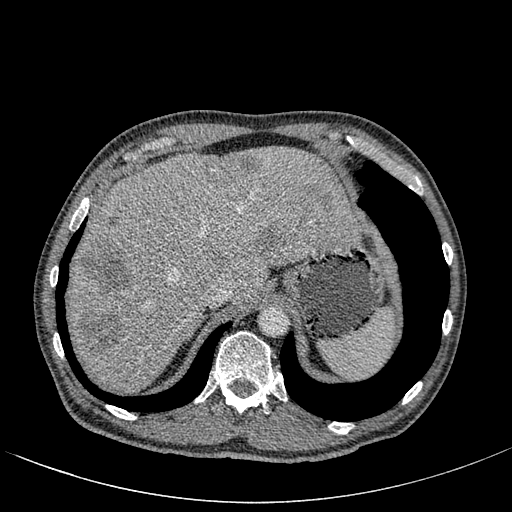

CT image | 512x512

hepatic_lesion:
  - <bbox>108, 217, 117, 225</bbox>
  - <bbox>257, 227, 284, 251</bbox>
  - <bbox>83, 242, 132, 294</bbox>
  - <bbox>214, 246, 225, 263</bbox>
  - <bbox>78, 311, 123, 354</bbox>
  - <bbox>239, 153, 259, 175</bbox>
  - <bbox>305, 188, 332, 212</bbox>
  - <bbox>207, 161, 237, 186</bbox>
liver:
  - <bbox>69, 147, 359, 391</bbox>